512x512 px | Slice 25 of 37 | CT slice | Field of view 422x422 mm 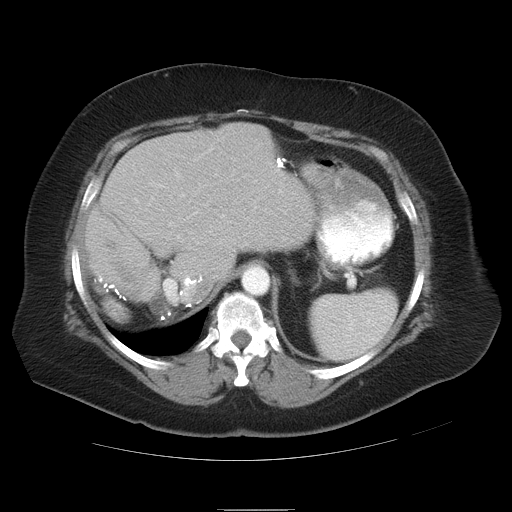
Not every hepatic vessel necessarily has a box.
liver_tumor:
  - {"x1": 101, "y1": 238, "x2": 141, "y2": 288}
hepatic_vessel:
  - {"x1": 219, "y1": 239, "x2": 223, "y2": 243}
  - {"x1": 169, "y1": 222, "x2": 173, "y2": 225}
  - {"x1": 180, "y1": 193, "x2": 184, "y2": 197}
  - {"x1": 183, "y1": 275, "x2": 190, "y2": 279}
  - {"x1": 164, "y1": 279, "x2": 195, "y2": 299}